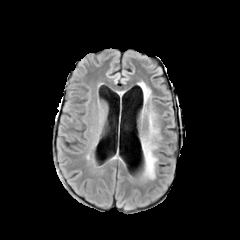
FLAIR magnetic resonance.
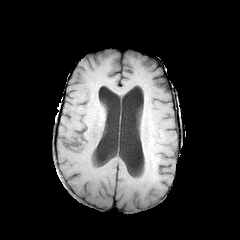
T1-weighted MRI.
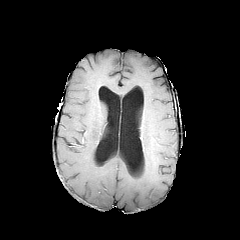
Post-contrast T1-weighted MR image.
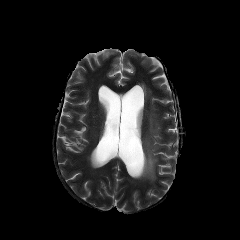
T2-weighted MR.
Head. 240x240.
edema: bbox(139, 81, 150, 97); bbox(140, 113, 158, 178)